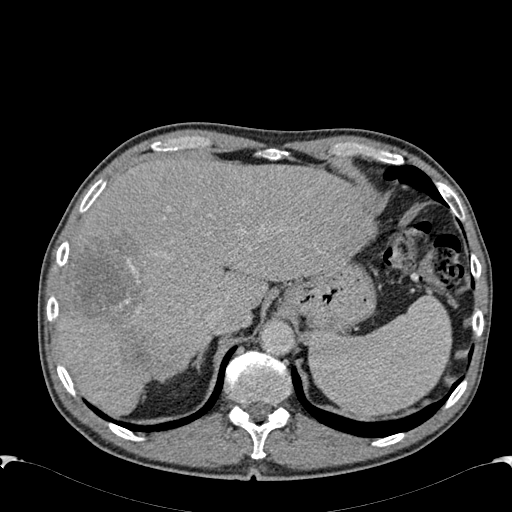 CT image; 512x512

Findings:
- liver lesion: (73,234,161,372)
- liver: (57,158,376,414)